Lower abdomen | CT image | Image width 400 mm | Slice 108 of 629

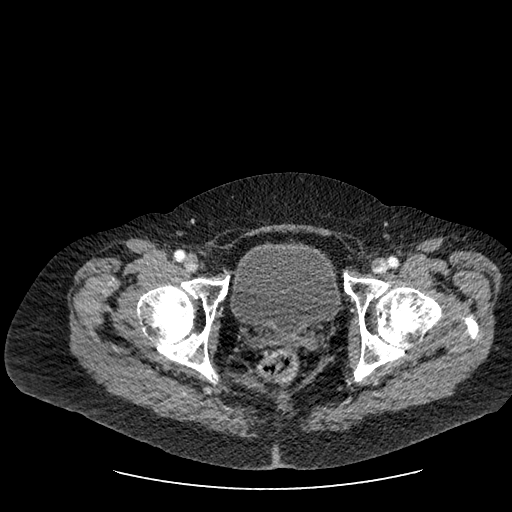
urinary bladder: l=229, t=242, r=341, b=337